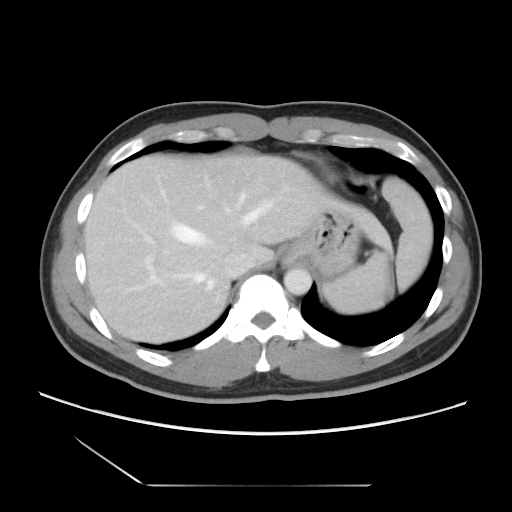

Abdomen; CT
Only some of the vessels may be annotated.
Hepatic vessel: bounding box <bbox>208, 281, 212, 287</bbox>, <bbox>231, 224, 233, 226</bbox>, <bbox>196, 274, 203, 281</bbox>, <bbox>224, 192, 246, 215</bbox>, <bbox>147, 238, 149, 240</bbox>, <bbox>176, 226, 202, 242</bbox>, <bbox>205, 185, 209, 187</bbox>, <bbox>239, 204, 262, 227</bbox>.